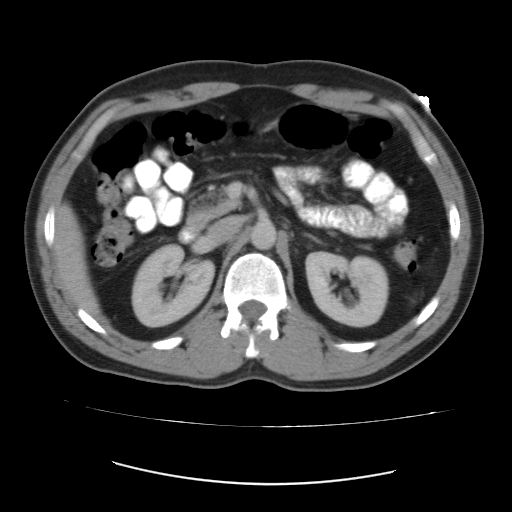 512x512; CT scan slice

{
  "colon_tumor": [
    "left=394, top=243, right=415, bottom=268"
  ]
}